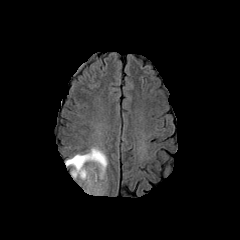
FLAIR MRI.
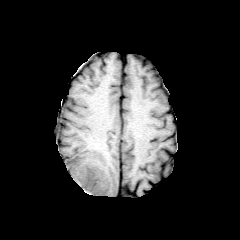
T1-weighted MRI.
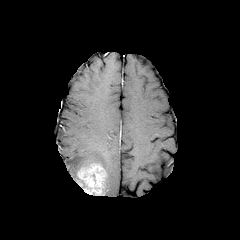
Post-contrast T1-weighted MR image.
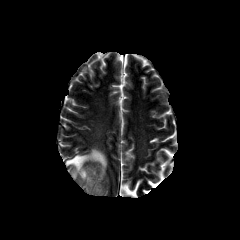
T2-weighted MRI.
Head
Edema = x1=65, y1=147, x2=107, y2=178.
Enhancing tumor = x1=76, y1=164, x2=105, y2=195.